Liver, Image size 512x512, Computed tomography 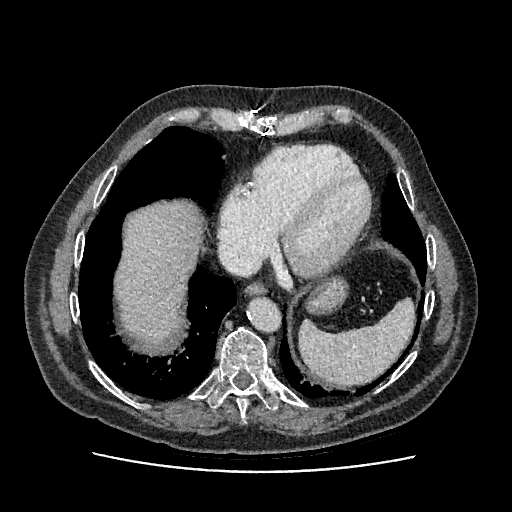

Segmented structures:
* liver: x1=116, y1=203, x2=200, y2=342